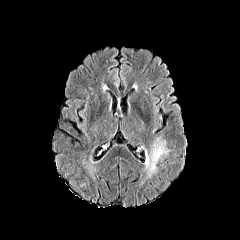
FLAIR MR image.
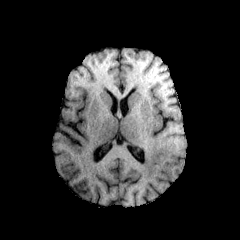
Same slice, T1-weighted MR image.
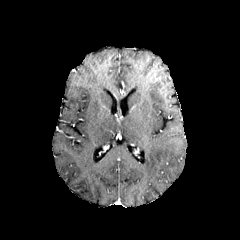
Post-contrast T1-weighted MR.
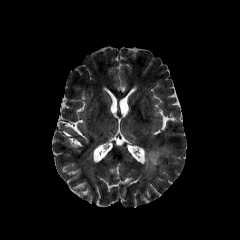
T2-weighted magnetic resonance of the same slice.
Head
{
  "edema": [
    "144:141:166:175"
  ]
}